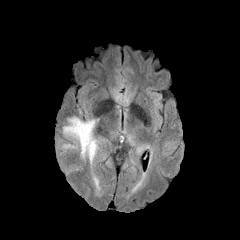
FLAIR magnetic resonance.
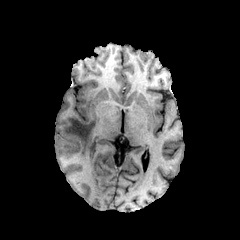
Same slice, T1-weighted MR.
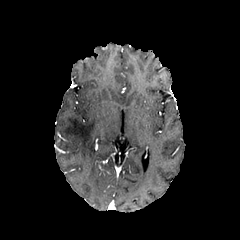
Same slice, post-contrast T1-weighted magnetic resonance.
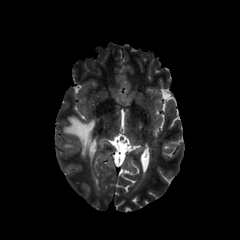
T2-weighted MR image.
Brain
2 edema regions are bounded by 62:144:76:148, 63:117:99:162.